CT slice. 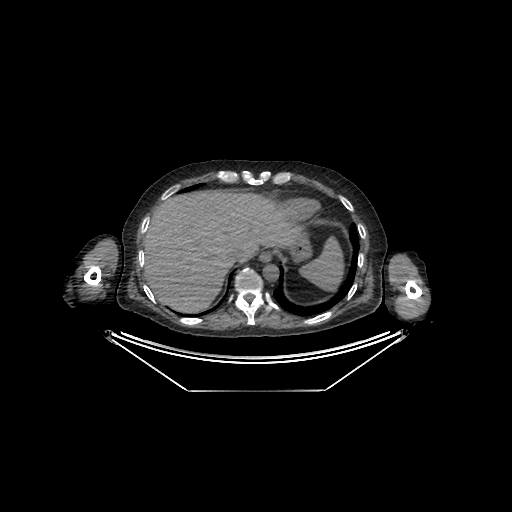

<segmentation>
  <liver>bbox(142, 190, 299, 312)</liver>
</segmentation>